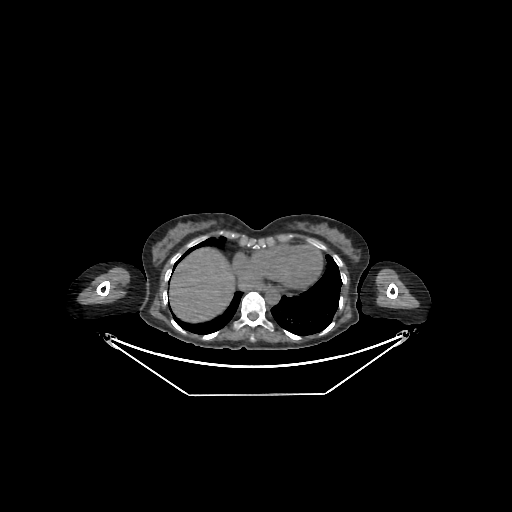 CT slice
Liver — bbox(170, 248, 234, 322).